CT, Slice index 31
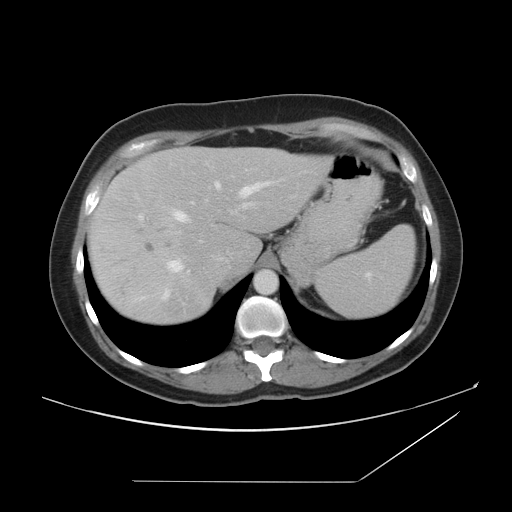 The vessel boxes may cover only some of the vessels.
Hepatic vessel — [231, 211, 236, 212], [167, 259, 182, 271], [240, 182, 270, 196], [187, 270, 189, 273], [215, 182, 219, 187], [138, 215, 143, 219], [174, 211, 186, 221], [200, 240, 202, 242].